Image size 240x240. Brain.
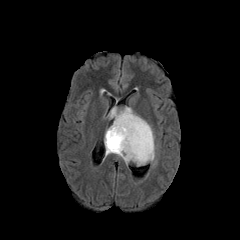
FLAIR MR image.
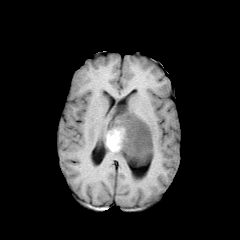
T1-weighted MRI of the same slice.
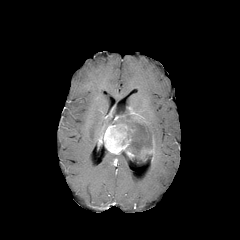
Post-contrast T1-weighted magnetic resonance of the same slice.
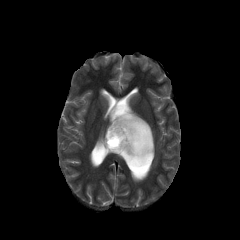
T2-weighted MR.
edema:
  - 149:144:157:167
  - 116:155:133:166
  - 103:104:134:121
  - 138:115:155:143
enhancing_tumor:
  - 129:110:145:123
  - 103:115:134:158
  - 141:140:154:157
non-enhancing_tumor_core:
  - 120:111:152:165